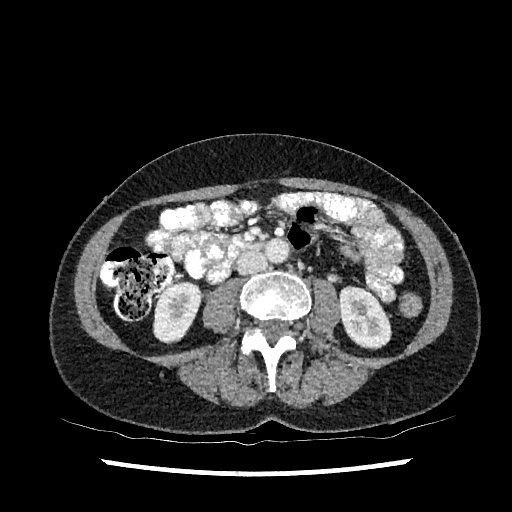
512x512; CT image
Kidney: l=340, t=288, r=390, b=346; l=154, t=283, r=200, b=341.